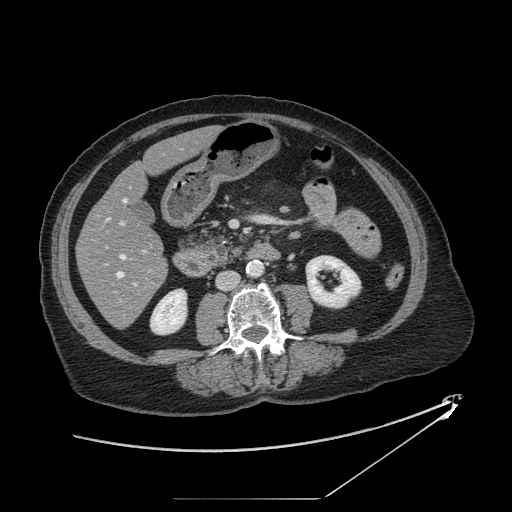 CT image
The pancreas is at x1=202, y1=236, x2=234, y2=267.